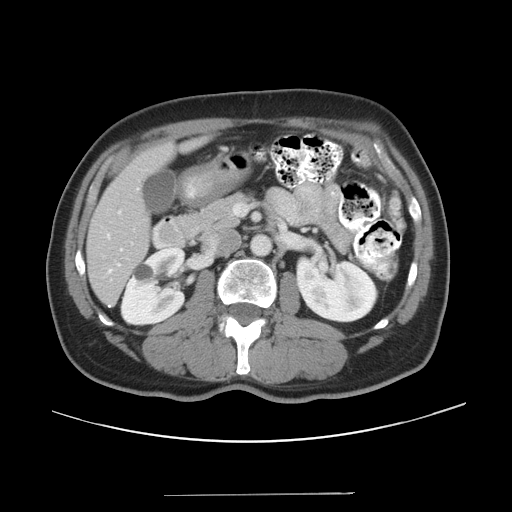
512x512; Computed tomography; Liver
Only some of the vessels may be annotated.
6 hepatic vessel regions are bounded by (left=118, top=211, right=120, bottom=213), (left=108, top=269, right=110, bottom=272), (left=136, top=188, right=138, bottom=190), (left=118, top=264, right=119, bottom=265), (left=107, top=234, right=109, bottom=237), (left=120, top=248, right=121, bottom=250).